Slice 35 of 44 | Computed tomography
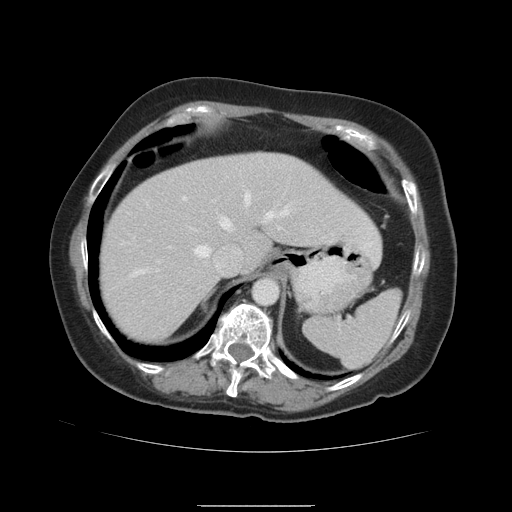 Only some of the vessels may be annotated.
8 hepatic vessel regions are located at x1=158, y1=260, x2=159, y2=261; x1=131, y1=270, x2=146, y2=276; x1=195, y1=246, x2=211, y2=257; x1=183, y1=196, x2=186, y2=199; x1=264, y1=205, x2=290, y2=222; x1=220, y1=217, x2=232, y2=230; x1=246, y1=191, x2=251, y2=204; x1=278, y1=226, x2=281, y2=229.